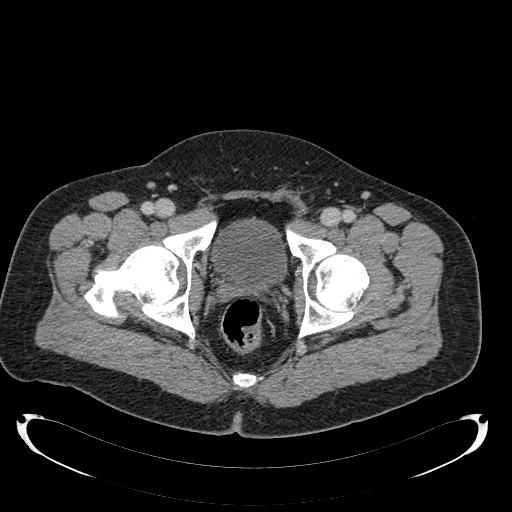
CT slice, Image size 512x512
Urinary bladder = {"x1": 210, "y1": 219, "x2": 287, "y2": 301}.